Liver | 512x512 | Slice index 521 | CT image
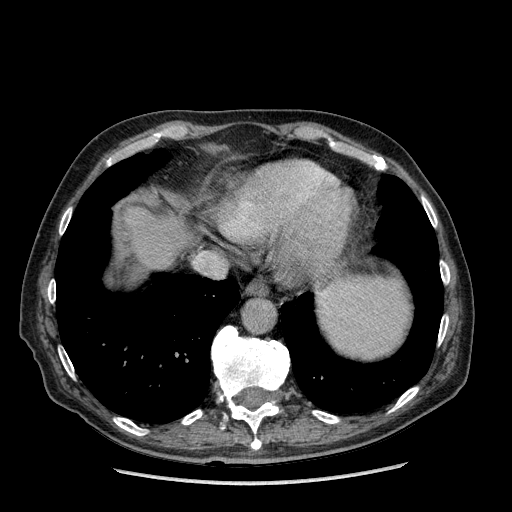 liver:
  - x1=126, y1=208, x2=191, y2=269